Slice 18/83; Image size 512x512; CT

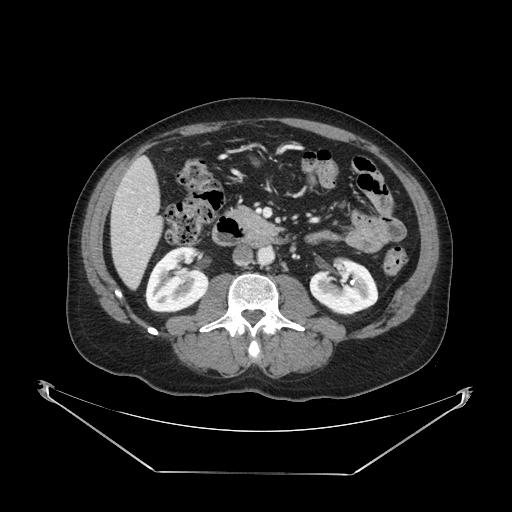

Pancreas at (226, 205, 280, 236).